FLAIR MRI.
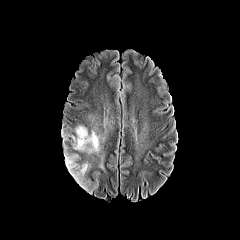
T1-weighted MRI.
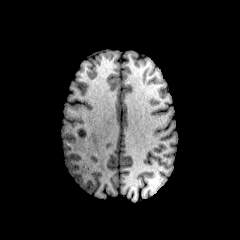
Post-contrast T1-weighted MRI.
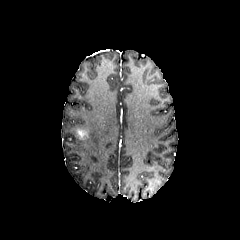
T2-weighted MR.
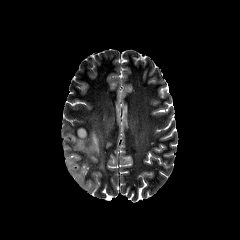
Brain
<segmentation>
  <edema>box(71, 131, 104, 154); box(64, 152, 90, 189); box(75, 125, 86, 135)</edema>
  <enhancing_tumor>box(77, 128, 87, 139)</enhancing_tumor>
</segmentation>